Image width 479 mm. Abdomen. Slice 13/36. CT slice. 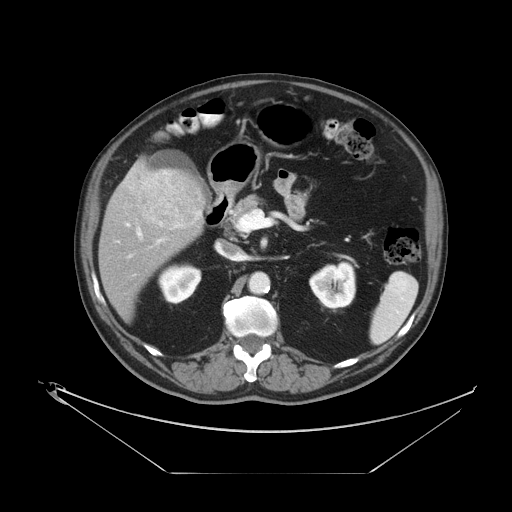

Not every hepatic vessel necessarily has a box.
The liver tumor is located at rect(142, 172, 202, 226). 13 hepatic vessel regions appear at rect(141, 175, 151, 188); rect(126, 223, 129, 225); rect(143, 211, 156, 222); rect(161, 170, 170, 171); rect(124, 181, 134, 189); rect(172, 225, 184, 228); rect(129, 255, 132, 256); rect(159, 224, 161, 226); rect(137, 228, 142, 240); rect(190, 222, 194, 223); rect(129, 168, 134, 178); rect(156, 238, 165, 244); rect(195, 213, 200, 220).